FLAIR MRI.
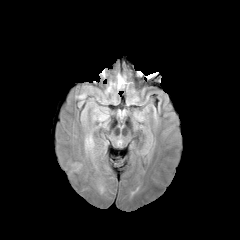
T1-weighted MR.
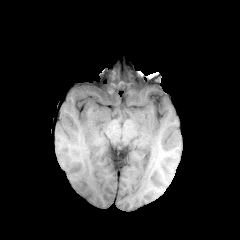
Post-contrast T1-weighted MR image.
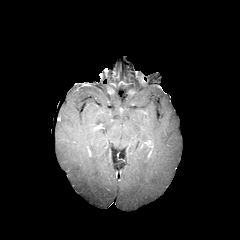
T2-weighted MRI.
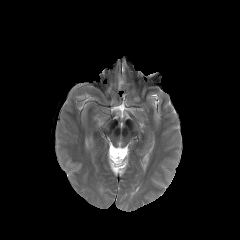
2 edema regions are bounded by {"x1": 102, "y1": 73, "x2": 131, "y2": 101}, {"x1": 118, "y1": 109, "x2": 127, "y2": 118}.